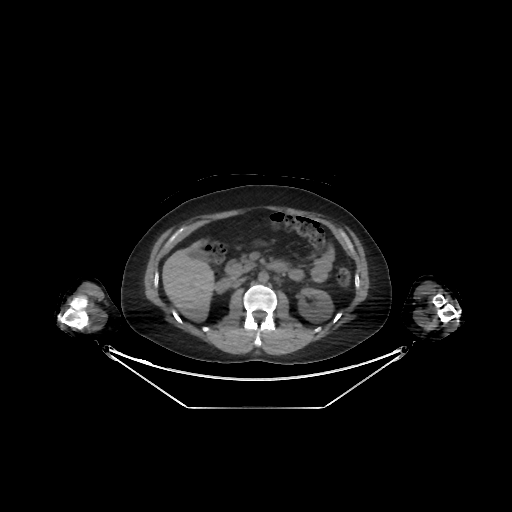

Computed tomography
<segmentation>
  <kidney>region(296, 287, 333, 323)</kidney>
  <liver>region(162, 241, 216, 320)</liver>
</segmentation>